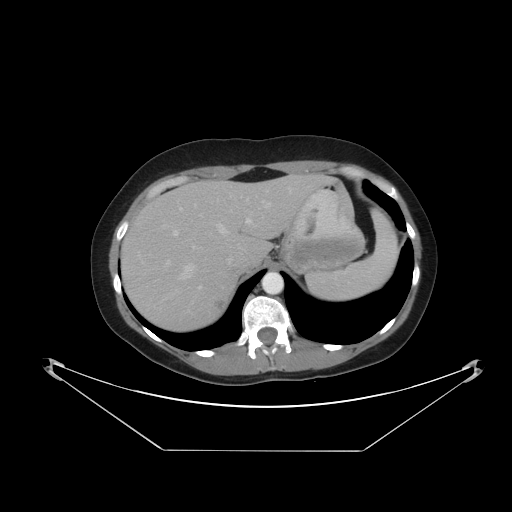 Abdomen | 512x512 px | CT scan slice

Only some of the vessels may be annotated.
{
  "hepatic_vessel": [
    "bbox=[166, 260, 170, 265]",
    "bbox=[237, 244, 244, 253]",
    "bbox=[217, 224, 226, 233]",
    "bbox=[173, 231, 177, 235]",
    "bbox=[192, 246, 194, 248]",
    "bbox=[180, 208, 182, 210]",
    "bbox=[215, 236, 217, 237]",
    "bbox=[288, 188, 291, 192]",
    "bbox=[262, 200, 270, 207]",
    "bbox=[246, 219, 250, 223]",
    "bbox=[198, 286, 201, 288]",
    "bbox=[228, 259, 231, 261]",
    "bbox=[222, 236, 233, 240]",
    "bbox=[180, 264, 194, 278]",
    "bbox=[246, 199, 247, 201]"
  ],
  "liver_tumor": [
    "bbox=[213, 297, 228, 312]"
  ]
}